Abdomen; CT slice

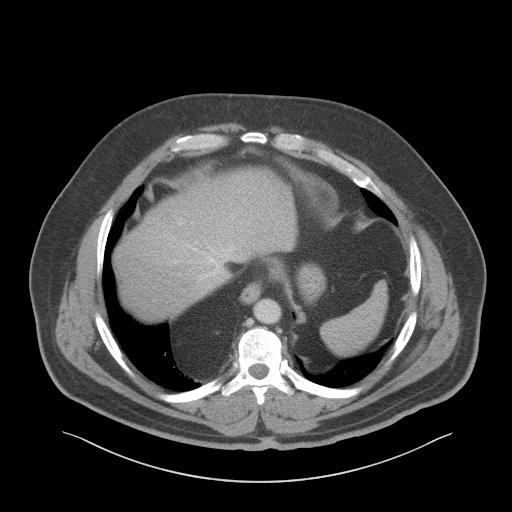 Annotated regions:
- liver: (x1=117, y1=172, x2=290, y2=324)